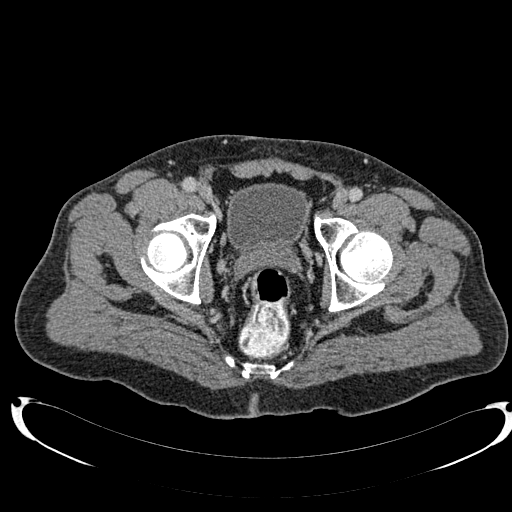

CT slice

Urinary bladder = box=[226, 183, 309, 259].